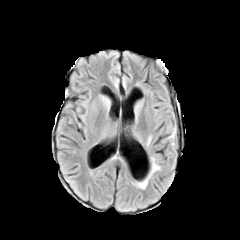
FLAIR MR.
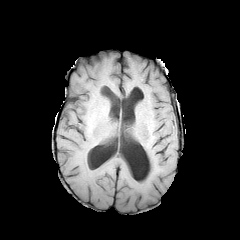
T1-weighted MRI.
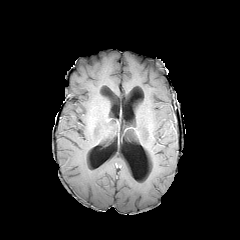
Post-contrast T1-weighted MR.
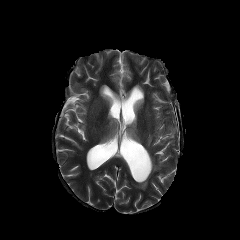
T2-weighted MR image of the same slice.
Brain
{
  "edema": [
    "(136,156,160,188)"
  ]
}